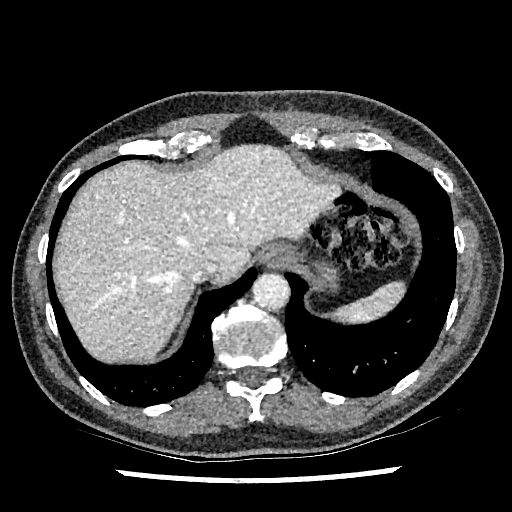
CT image | Image size 512x512
The liver is at (left=56, top=144, right=340, bottom=360).